CT scan slice, Slice 222/343
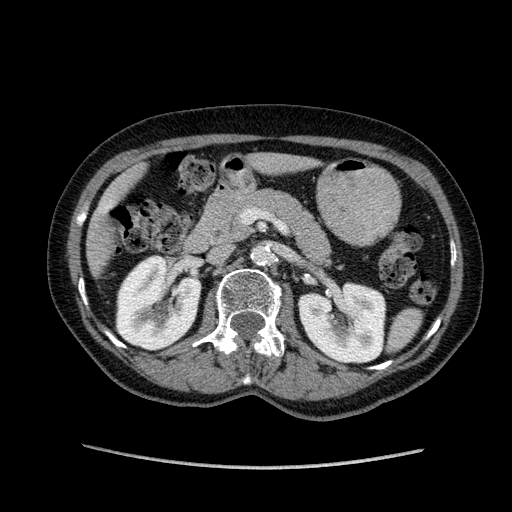 2 kidney regions are located at (left=117, top=257, right=200, bottom=349), (left=299, top=284, right=384, bottom=361). 2 liver regions appear at (left=248, top=151, right=310, bottom=173), (left=83, top=179, right=130, bottom=268).